Head. 240x240.
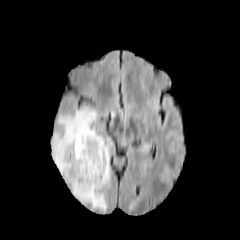
FLAIR magnetic resonance.
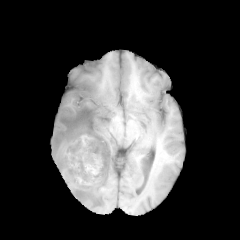
Same slice, T1-weighted MRI.
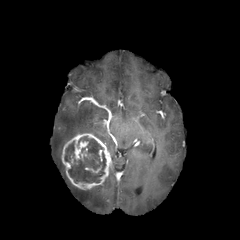
Post-contrast T1-weighted MR.
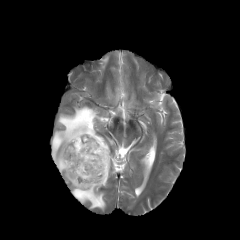
T2-weighted MRI.
2 enhancing tumor regions are bounded by (left=85, top=164, right=101, bottom=173), (left=62, top=133, right=112, bottom=190). The edema lies within (left=51, top=106, right=112, bottom=212). The non-enhancing tumor core is located at (left=64, top=136, right=105, bottom=183).